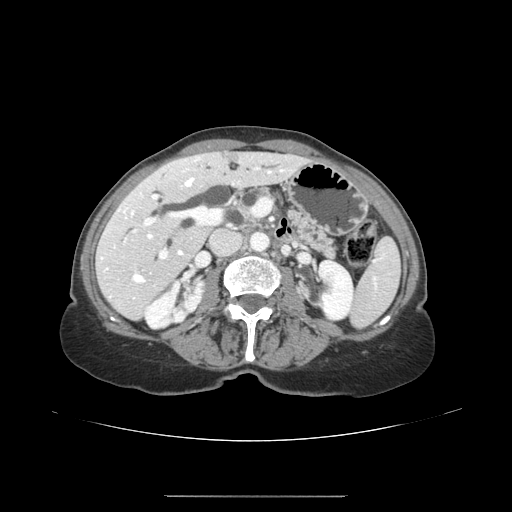

CT slice, Image size 512x512
Pancreas — <box>239,188,282,221</box>, <box>287,210,335,258</box>.